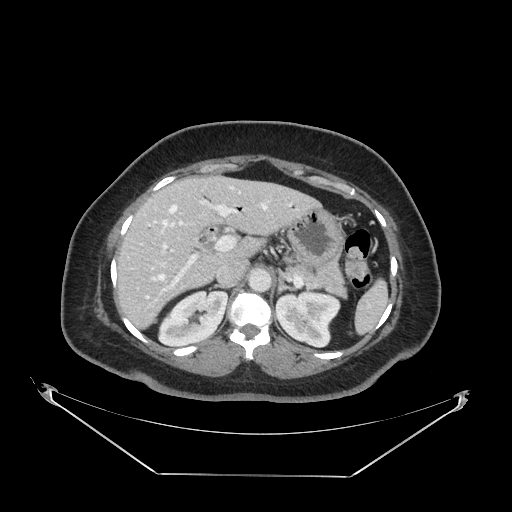 Abdomen. CT. Pancreas = x1=310 y1=265 x2=346 y2=296.